Brain
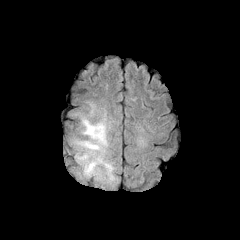
FLAIR magnetic resonance.
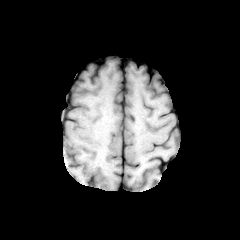
T1-weighted magnetic resonance.
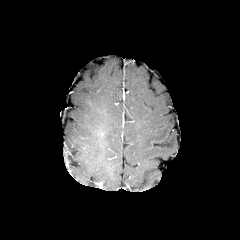
Post-contrast T1-weighted MRI of the same slice.
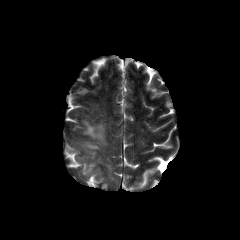
T2-weighted MRI.
The edema is bounded by bbox(74, 104, 114, 181).